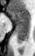

MRI | Hippocampus
The posterior hippocampus is located at 15 24 29 43. The anterior hippocampus is located at 10 10 29 23.